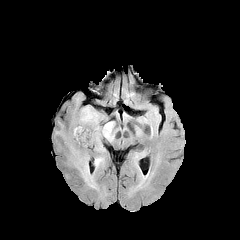
FLAIR MR image.
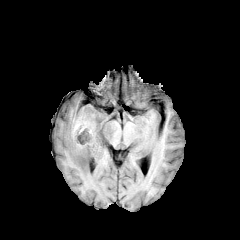
T1-weighted MRI.
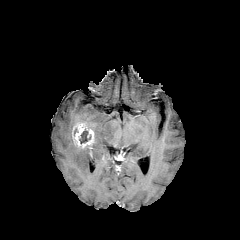
Post-contrast T1-weighted MR.
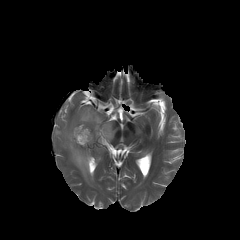
T2-weighted MR.
240x240 px.
non-enhancing tumor core: 80 131 91 143 | edema: 79 105 115 154, 67 142 103 189 | enhancing tumor: 72 122 94 148